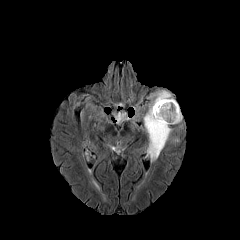
FLAIR MR.
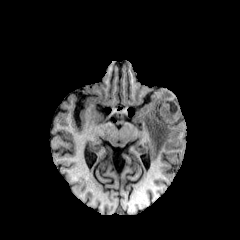
T1-weighted MR.
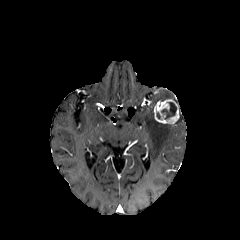
Post-contrast T1-weighted MR of the same slice.
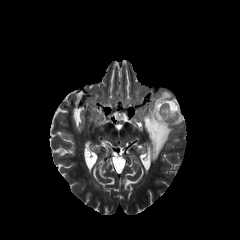
Same slice, T2-weighted MRI.
Head.
2 edema regions are located at [x1=150, y1=92, x2=174, y2=105], [x1=143, y1=106, x2=179, y2=163]. The enhancing tumor is at [x1=153, y1=99, x2=179, y2=125]. The non-enhancing tumor core is located at [x1=161, y1=101, x2=176, y2=119].